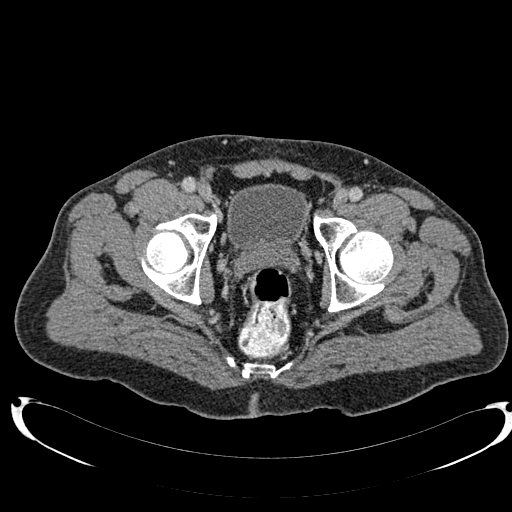
CT slice | Lower abdomen

The urinary bladder lies within [227,183,308,259].